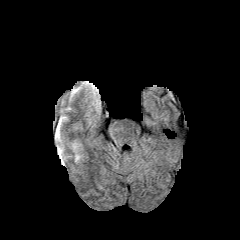
FLAIR MR.
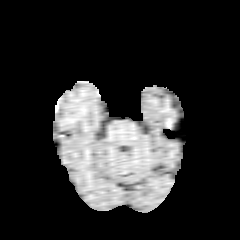
T1-weighted MR image.
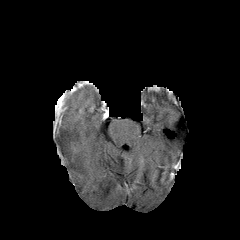
Post-contrast T1-weighted MRI.
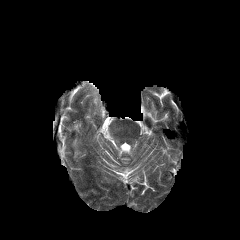
Same slice, T2-weighted MRI.
Head; Image size 240x240
Edema = x1=58, y1=136, x2=81, y2=161.